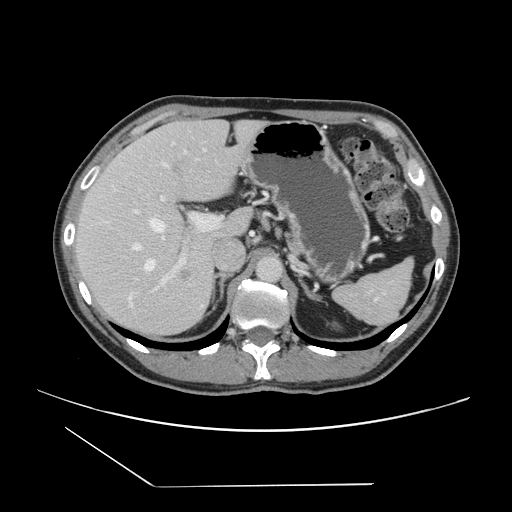

CT scan slice

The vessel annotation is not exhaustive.
Hepatic vessel — x1=146 y1=271 x2=149 y2=271, x1=184 y1=150 x2=185 y2=152, x1=162 y1=162 x2=168 y2=165, x1=172 y1=143 x2=173 y2=145, x1=129 y1=304 x2=131 y2=307, x1=149 y1=259 x2=152 y2=259, x1=196 y1=158 x2=199 y2=159, x1=99 y1=221 x2=106 y2=223, x1=132 y1=292 x2=134 y2=294, x1=181 y1=255 x2=184 y2=256, x1=161 y1=283 x2=165 y2=287, x1=172 y1=273 x2=175 y2=276.
Liver tumor — x1=182 y1=272 x2=191 y2=278.